CT slice, Slice index 25, Image size 512x512, Liver 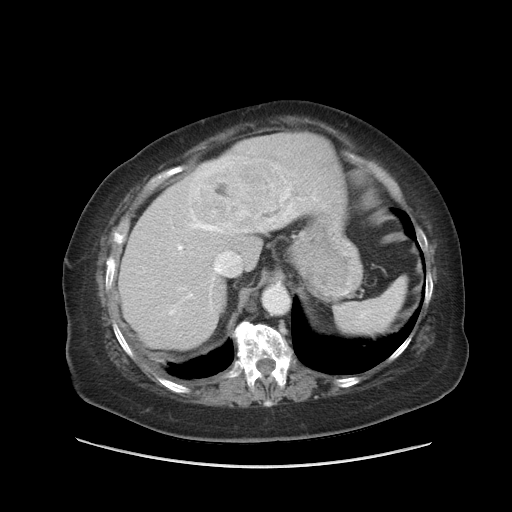

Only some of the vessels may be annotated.
Annotated regions:
• hepatic vessel: [188, 225, 198, 229], [216, 255, 221, 261]
• liver tumor: [197, 155, 302, 228]